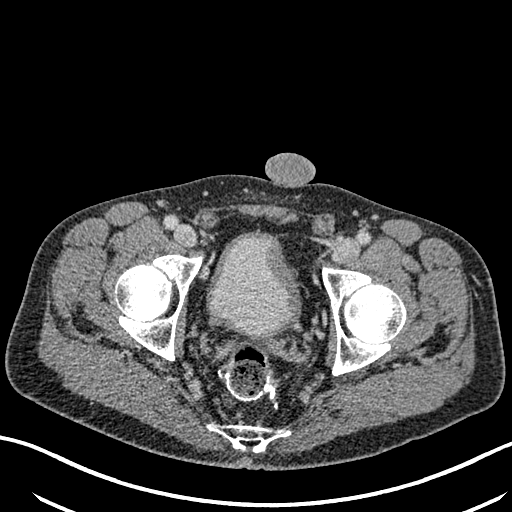

CT scan slice.

Annotated regions:
- urinary bladder: <box>210,233,294,334</box>